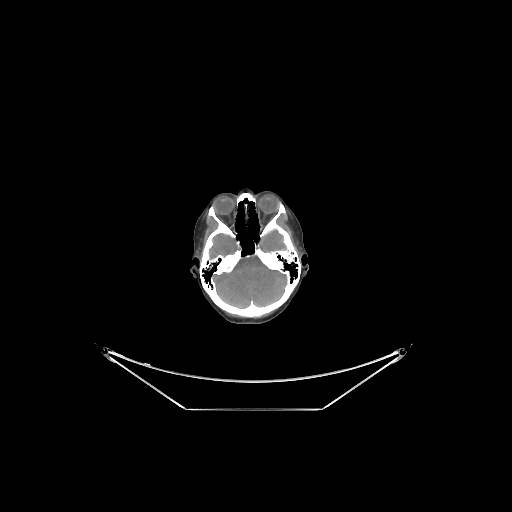 CT
3 brain regions are bounded by <bbox>211, 253, 287, 308</bbox>, <bbox>255, 229, 286, 253</bbox>, <bbox>209, 233, 241, 259</bbox>.